Field of view 240 mm wide, 1.00 mm slice spacing; Slice 96/155
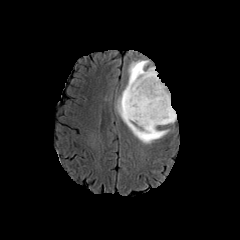
FLAIR MR image.
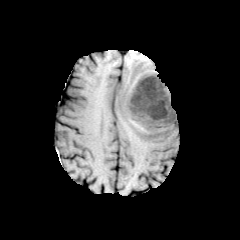
Same slice, T1-weighted MR.
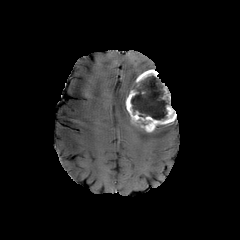
Post-contrast T1-weighted magnetic resonance.
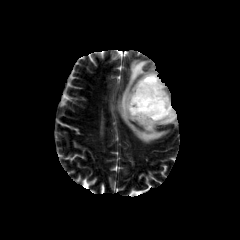
T2-weighted magnetic resonance.
The enhancing tumor is at 126,69,175,131. The edema is located at 114,59,176,144. The non-enhancing tumor core is bounded by 131,75,165,119.